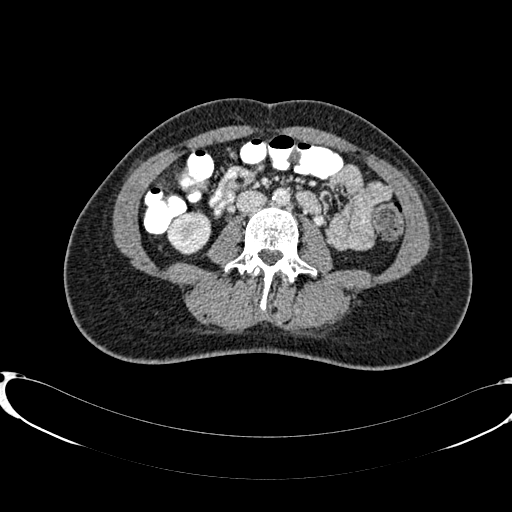
Abdomen. CT image.
The kidney is bounded by [x1=169, y1=215, x2=209, y2=252].